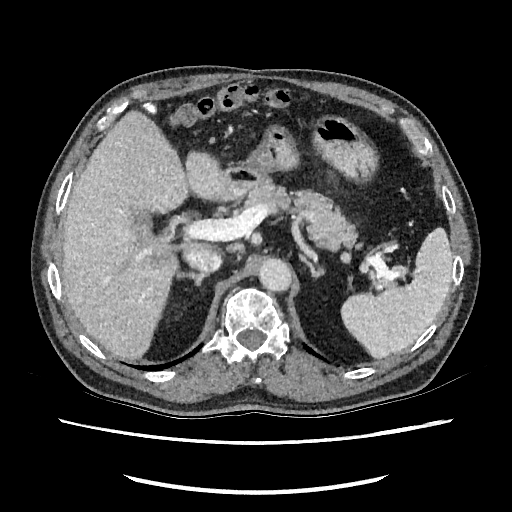
Computed tomography; Abdomen
Liver — {"x1": 63, "y1": 113, "x2": 227, "y2": 358}.
Hepatic lesion — {"x1": 147, "y1": 254, "x2": 172, "y2": 264}, {"x1": 134, "y1": 214, "x2": 150, "y2": 246}.